FLAIR MRI.
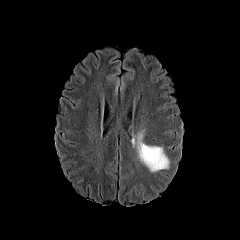
T1-weighted MR image.
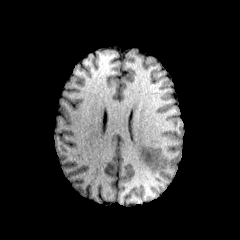
Post-contrast T1-weighted MR.
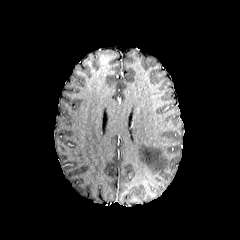
T2-weighted magnetic resonance.
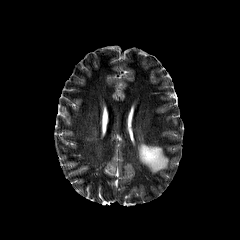
Image size 240x240.
{"edema": ["bbox(138, 142, 168, 171)"]}